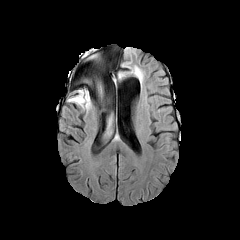
FLAIR MRI.
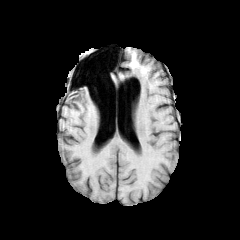
T1-weighted magnetic resonance.
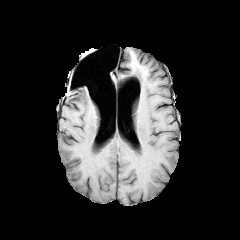
Post-contrast T1-weighted magnetic resonance of the same slice.
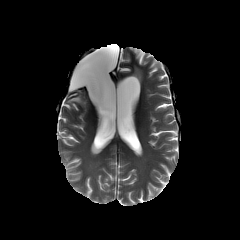
T2-weighted magnetic resonance.
Findings:
- edema: 70, 89, 90, 110; 107, 112, 113, 123; 95, 78, 110, 111